CT slice.

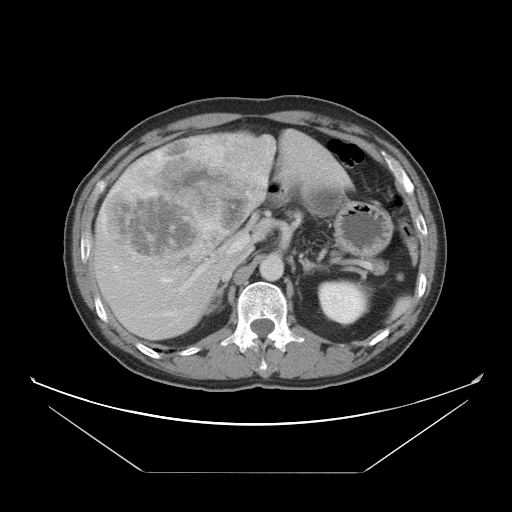
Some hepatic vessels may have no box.
Findings:
* liver tumor: region(106, 134, 273, 257)
* hepatic vessel: region(113, 265, 118, 270); region(203, 234, 207, 237); region(198, 221, 227, 234); region(175, 270, 177, 273); region(180, 266, 204, 292); region(228, 236, 248, 252); region(166, 312, 171, 315); region(161, 277, 172, 282)